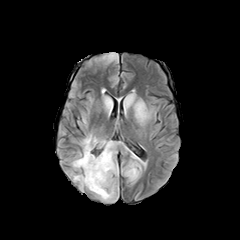
FLAIR MRI.
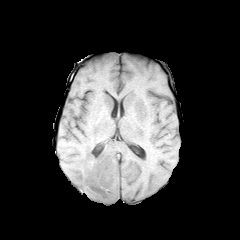
Same slice, T1-weighted MRI.
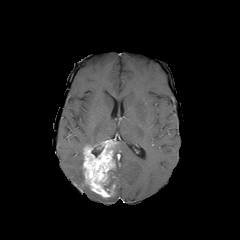
Same slice, post-contrast T1-weighted MRI.
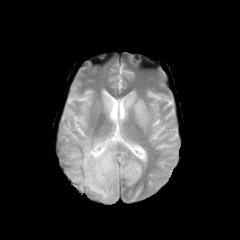
T2-weighted magnetic resonance.
240x240 px | Brain
edema:
  - box=[80, 134, 102, 151]
  - box=[70, 151, 89, 191]
  - box=[103, 98, 112, 109]
  - box=[94, 189, 117, 202]
  - box=[124, 94, 147, 122]
  - box=[113, 163, 118, 180]
non-enhancing_tumor_core:
  - box=[108, 162, 116, 181]
  - box=[91, 146, 101, 156]
enhancing_tumor:
  - box=[82, 140, 115, 197]